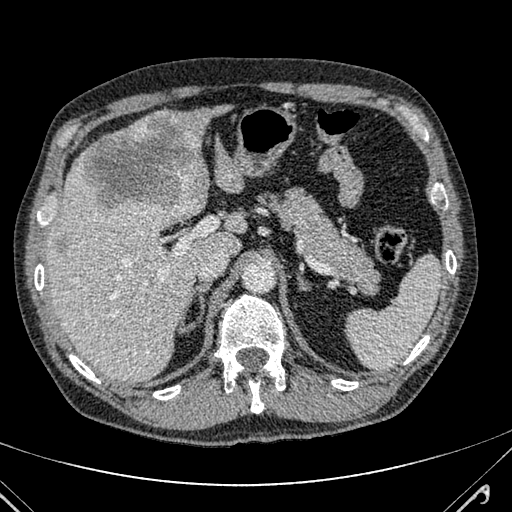
CT image.

Liver lesion at 55,238,68,254; 80,115,207,208.
Liver at 153,105,232,156; 215,142,242,191; 94,116,150,144; 47,158,246,381.